FLAIR MR.
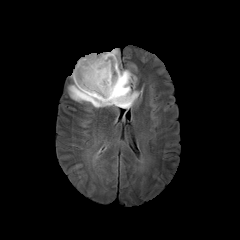
T1-weighted MR.
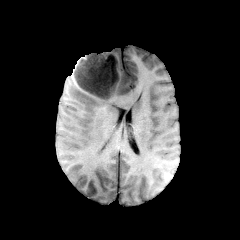
Post-contrast T1-weighted magnetic resonance.
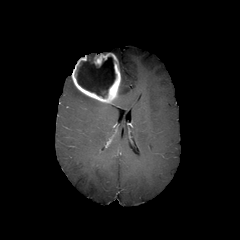
T2-weighted MR image.
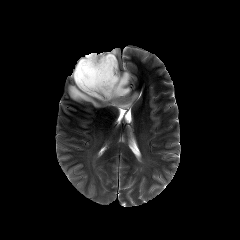
Enhancing tumor at l=71, t=53, r=120, b=104.
Non-enhancing tumor core at l=75, t=54, r=115, b=97.
Edema at l=102, t=48, r=120, b=58; l=68, t=60, r=140, b=110.